240x240. Slice index 100.
FLAIR MRI.
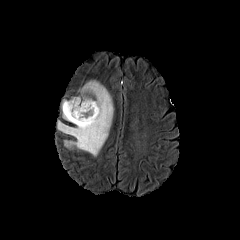
T1-weighted MRI.
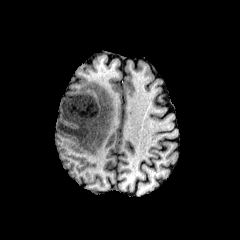
Post-contrast T1-weighted MRI.
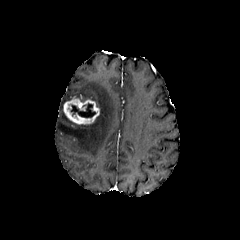
T2-weighted MR.
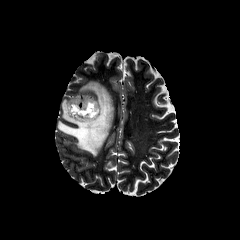
Annotated regions:
- edema: bbox=[57, 81, 114, 156]
- non-enhancing tumor core: bbox=[70, 103, 95, 118]; bbox=[75, 95, 94, 102]
- enhancing tumor: bbox=[63, 96, 99, 126]